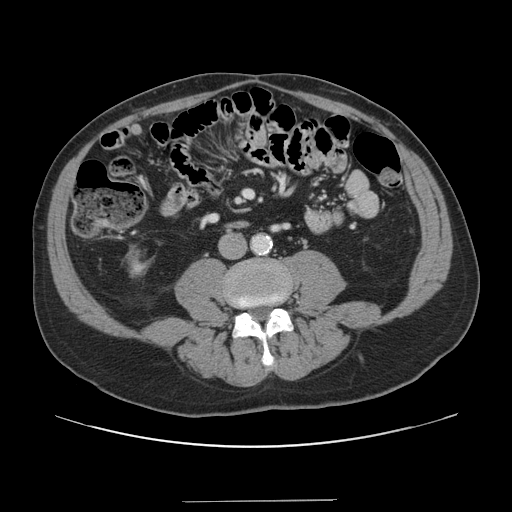

CT scan slice; 512x512
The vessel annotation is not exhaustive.
The hepatic vessel is at l=245, t=193, r=251, b=196.